240x240
FLAIR MR image.
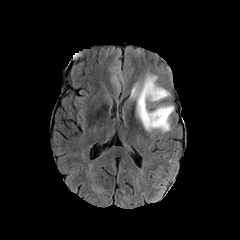
T1-weighted MR image.
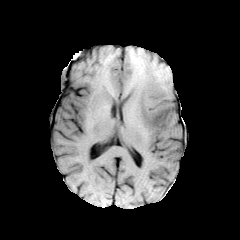
Post-contrast T1-weighted MRI.
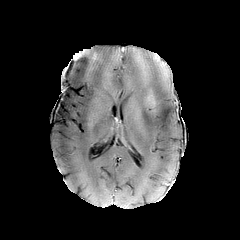
T2-weighted MRI.
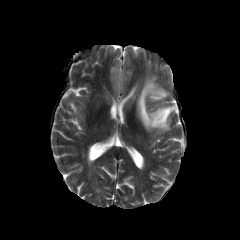
Enhancing tumor: bbox(146, 91, 155, 107).
Edema: bbox(130, 75, 174, 132).